Slice index 84, CT
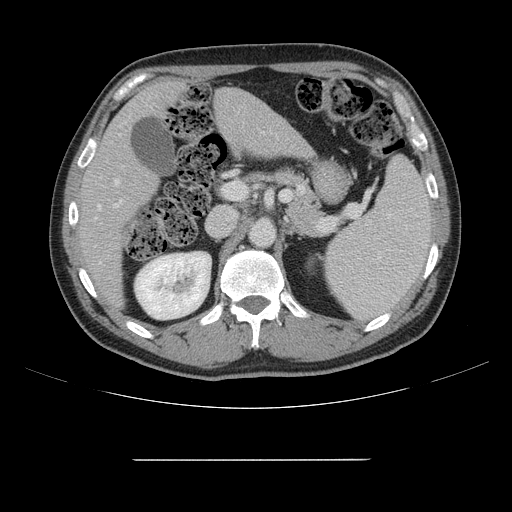
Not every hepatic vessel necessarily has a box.
5 hepatic vessel regions are bounded by [260, 131, 263, 133], [95, 217, 97, 219], [115, 180, 119, 184], [98, 206, 100, 209], [114, 199, 122, 207].